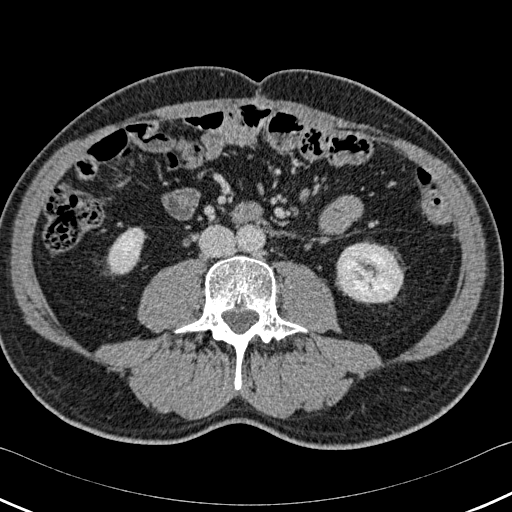 Abdomen. Computed tomography. <segmentation>
  <bone>175 256 306 389</bone>
  <kidney>109 228 143 273, 338 244 402 301</kidney>
</segmentation>